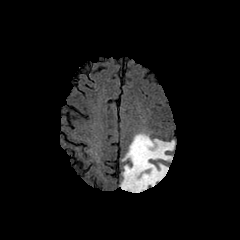
FLAIR MR.
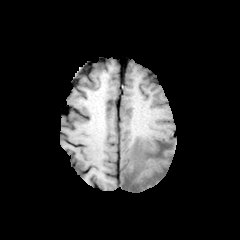
T1-weighted magnetic resonance.
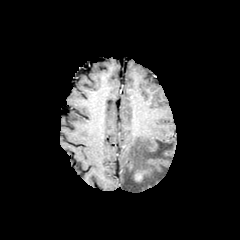
Same slice, post-contrast T1-weighted MR image.
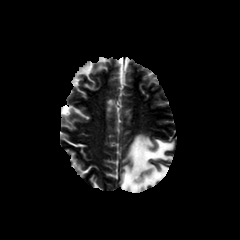
Same slice, T2-weighted MR.
Head
Annotated regions:
* edema: box=[120, 133, 174, 192]
* enhancing tumor: box=[134, 169, 145, 181]